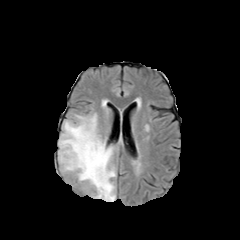
FLAIR MR image.
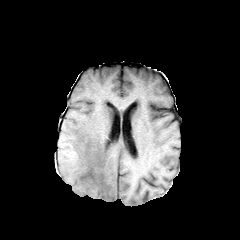
Same slice, T1-weighted MR image.
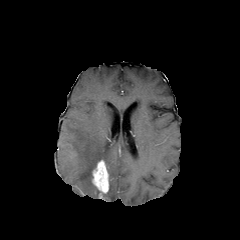
Post-contrast T1-weighted magnetic resonance.
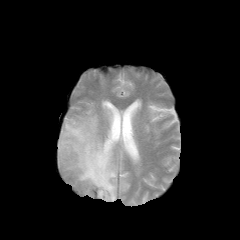
T2-weighted magnetic resonance of the same slice.
Head.
Edema — box=[58, 113, 116, 201].
Enhancing tumor — box=[92, 160, 109, 195].